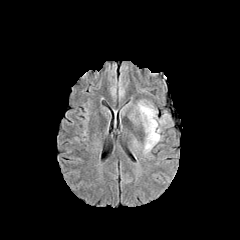
FLAIR MR image.
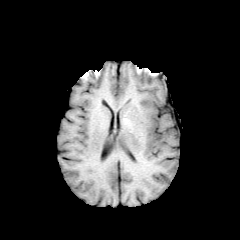
T1-weighted MRI.
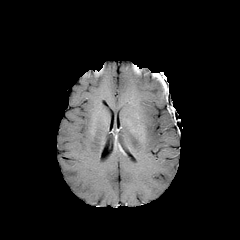
Post-contrast T1-weighted MR image of the same slice.
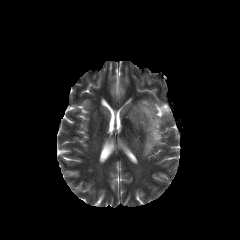
Same slice, T2-weighted magnetic resonance.
edema:
  - 158, 112, 170, 125
  - 132, 100, 161, 154